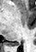 36x52 px | MRI slice | Hippocampus

{"posterior_hippocampus": ["(x1=14, y1=42, x2=20, y2=45)"]}